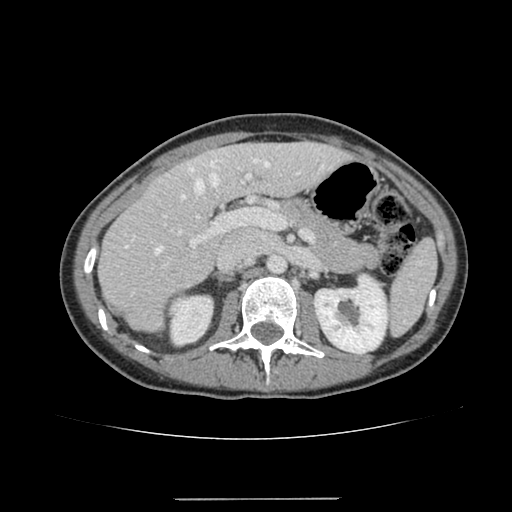
Computed tomography. 512x512.

Liver = [97,142,347,331].
Kidney = [171,297,212,344], [314,275,387,353].